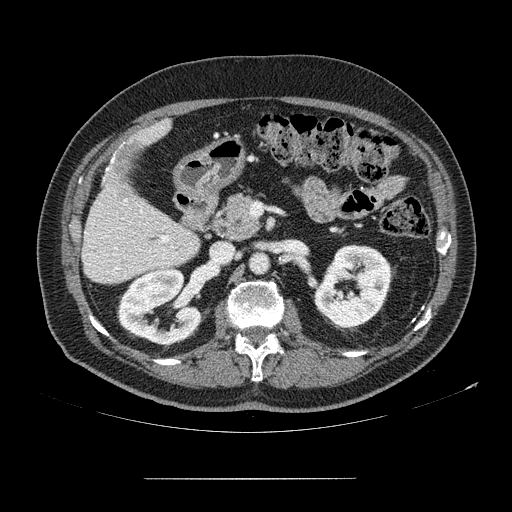 Image size 512x512; CT image
The pancreas is located at 212 192 260 242.